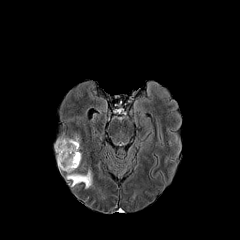
FLAIR magnetic resonance.
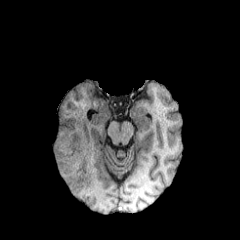
T1-weighted MR image of the same slice.
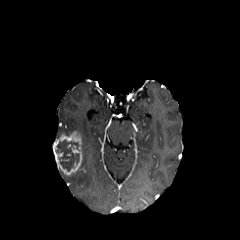
Post-contrast T1-weighted MR.
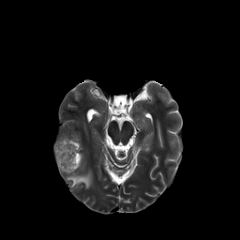
Same slice, T2-weighted MRI.
240x240
enhancing tumor: 54:132:82:174 | edema: 67:171:92:188 | non-enhancing tumor core: 55:139:80:172